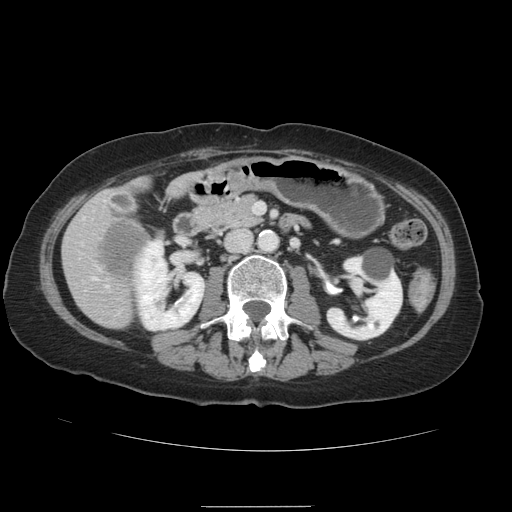
CT slice, Liver
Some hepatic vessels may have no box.
{
  "hepatic_vessel": [
    "105:286:107:287",
    "90:277:94:279"
  ],
  "liver_tumor": [
    "100:216:146:277"
  ]
}